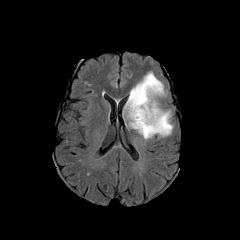
FLAIR MRI.
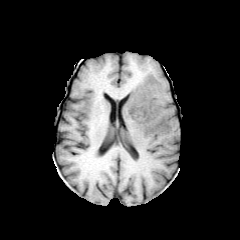
T1-weighted MR image.
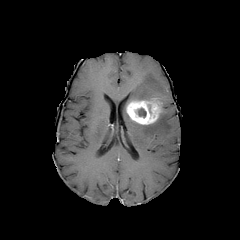
Post-contrast T1-weighted MR image of the same slice.
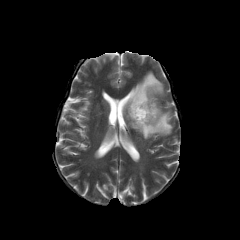
T2-weighted MRI of the same slice.
Image size 240x240
enhancing_tumor:
  - [125,98,161,124]
non-enhancing_tumor_core:
  - [136,108,146,117]
edema:
  - [123,107,173,139]
  - [129,72,165,100]